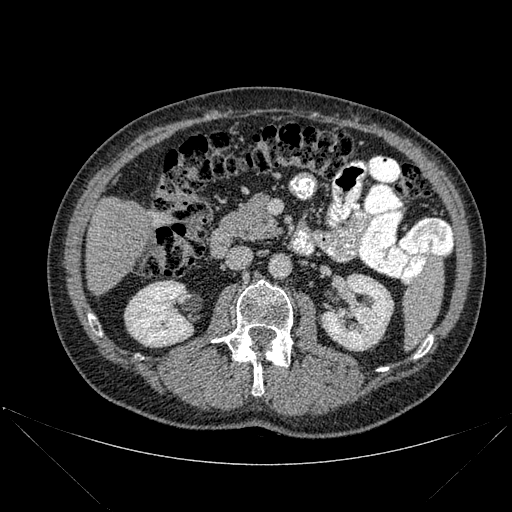

CT scan slice. 512x512 px. bone: [211, 280, 292, 395], [88, 314, 94, 327], [414, 335, 432, 358] | liver: [86, 197, 149, 293] | kidney: [125, 281, 193, 346], [322, 274, 393, 350]